CT scan slice. Slice 18 of 48. Field of view 409 mm wide, 5.00 mm slice spacing.

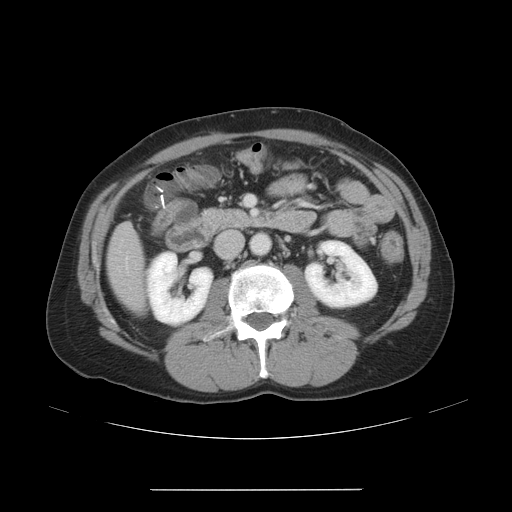
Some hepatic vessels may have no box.
The hepatic vessel is at <box>125,257,127,266</box>.